Field of view 240 mm wide, 1.00 mm slice spacing | Slice 69/155 | Brain
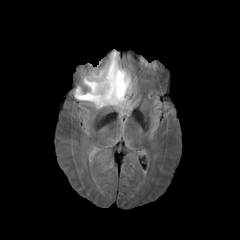
FLAIR MRI.
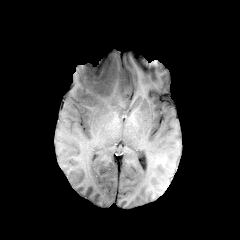
T1-weighted MRI of the same slice.
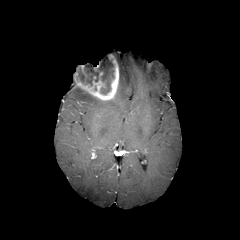
Same slice, post-contrast T1-weighted MR image.
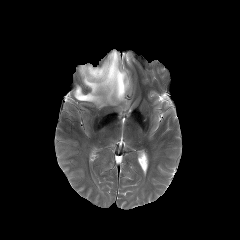
T2-weighted MRI.
The enhancing tumor is bounded by {"x1": 74, "y1": 60, "x2": 118, "y2": 101}. The edema is located at {"x1": 73, "y1": 50, "x2": 135, "y2": 117}. The non-enhancing tumor core appears at {"x1": 73, "y1": 55, "x2": 116, "y2": 94}.